Slice 466/685, CT image, Field of view 358x358 mm

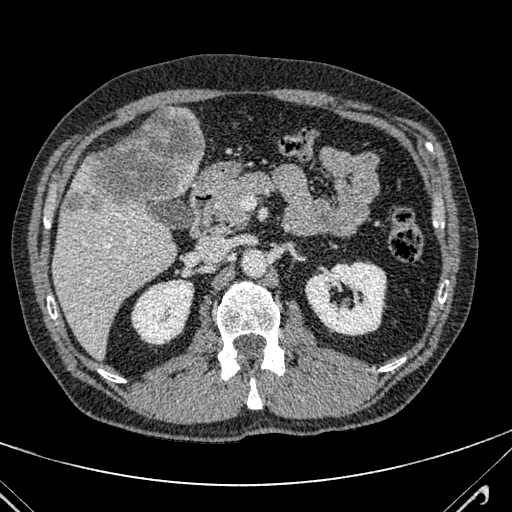

liver:
  - 51, 200, 175, 356
  - 171, 157, 200, 195
  - 70, 157, 95, 196
  - 176, 109, 195, 121
hepatic_lesion:
  - 62, 108, 202, 212